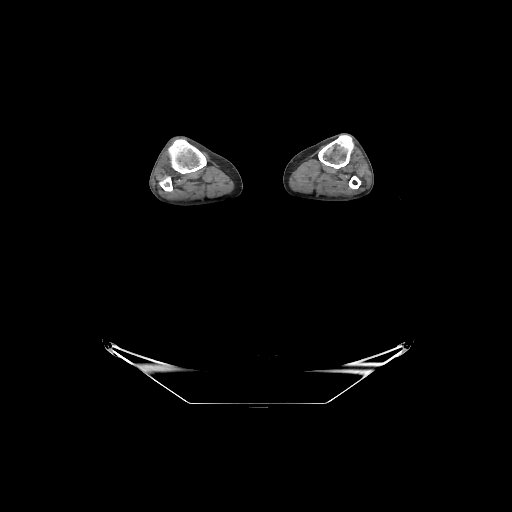
CT slice
4 bone regions are bounded by {"x1": 318, "y1": 135, "x2": 353, "y2": 168}, {"x1": 159, "y1": 176, "x2": 172, "y2": 191}, {"x1": 349, "y1": 176, "x2": 360, "y2": 188}, {"x1": 168, "y1": 139, "x2": 206, "y2": 173}.